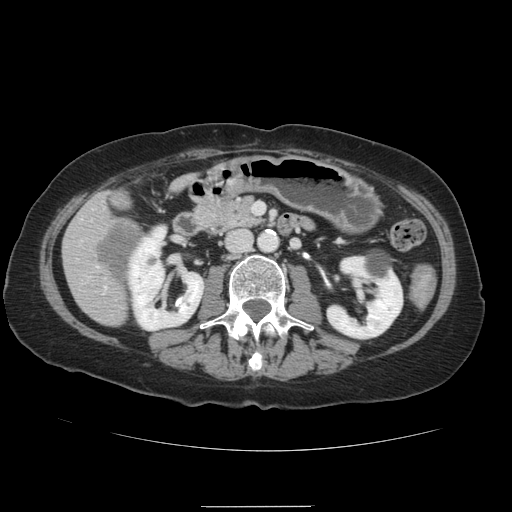 Liver. Image size 512x512. CT image.

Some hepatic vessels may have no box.
The liver tumor is at x1=97 y1=221 x2=139 y2=285.